Slice 159/226 | Thorax | Computed tomography

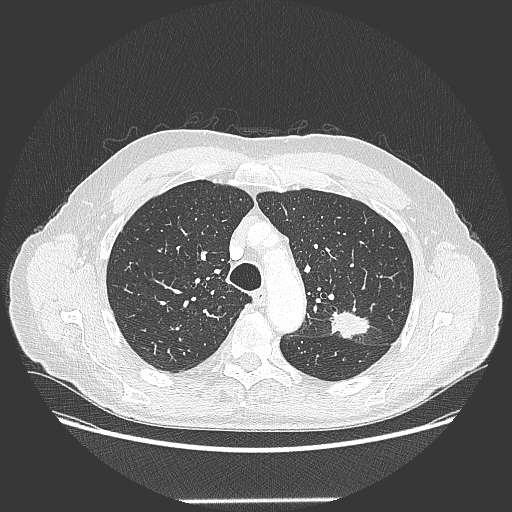

The lung tumor is bounded by rect(329, 310, 370, 338).